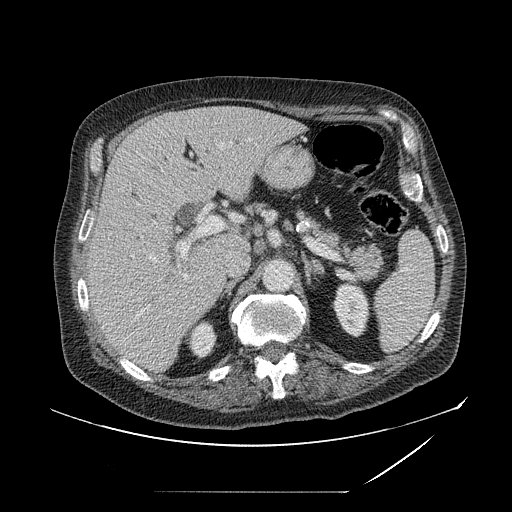
CT slice

* pancreas: bbox=[296, 210, 384, 281]